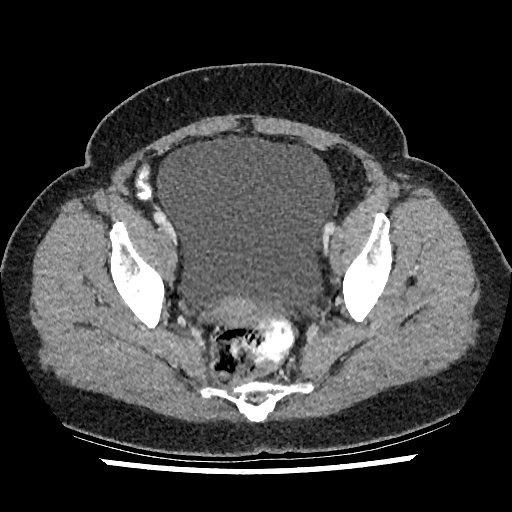
Lower abdomen | CT image
The urinary bladder appears at bbox=[157, 135, 335, 319].